FLAIR magnetic resonance.
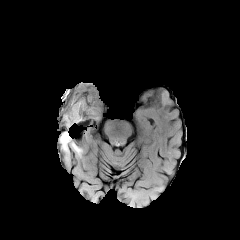
T1-weighted MR.
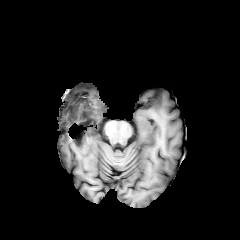
Post-contrast T1-weighted magnetic resonance.
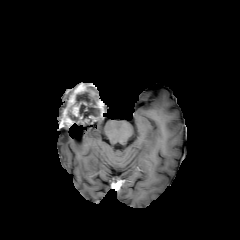
T2-weighted magnetic resonance.
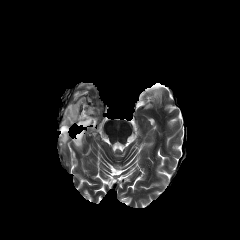
Brain
Segmented structures:
• non-enhancing tumor core: [x1=92, y1=94, x2=101, y2=115], [x1=66, y1=90, x2=97, y2=119], [x1=68, y1=113, x2=81, y2=123]
• enhancing tumor: [x1=62, y1=101, x2=81, y2=126]
• edema: [x1=59, y1=132, x2=81, y2=152], [x1=76, y1=88, x2=99, y2=117]